512x512. Computed tomography.
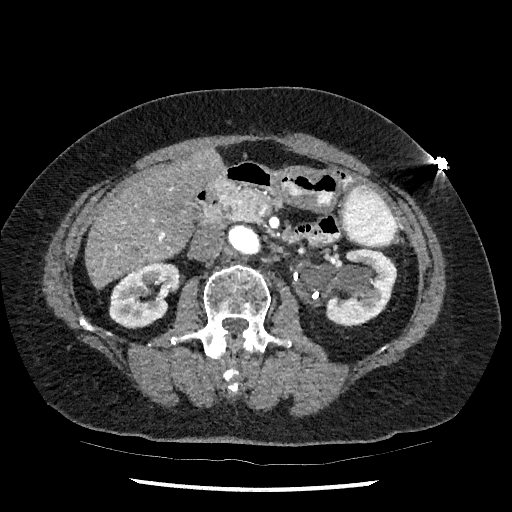 The liver is bounded by bbox(86, 150, 223, 289). 3 kidney regions appear at bbox(331, 255, 341, 266); bbox(110, 263, 178, 327); bbox(327, 249, 396, 325).